Computed tomography; Field of view 367x367 mm; Liver; Slice 547 of 677 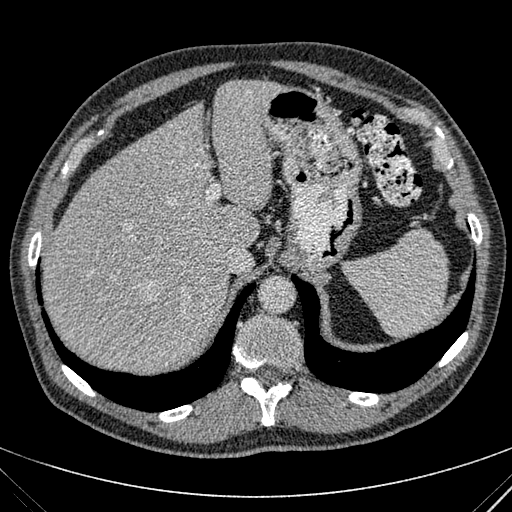

Liver: box(43, 80, 279, 370).